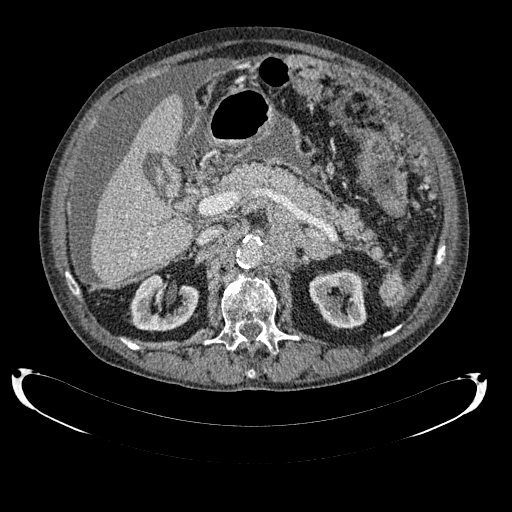
Abdomen. CT slice. 2 kidney regions are located at region(309, 271, 365, 327); region(131, 275, 198, 330). The liver appears at region(90, 95, 192, 284).